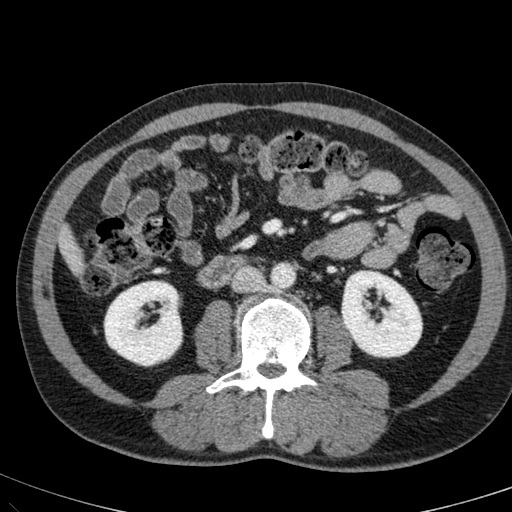
CT
{"liver": ["bbox(59, 228, 78, 257)"], "kidney": ["bbox(342, 272, 420, 356)", "bbox(105, 282, 181, 364)"]}